Image size 512x512 | CT image | Slice 373 of 605
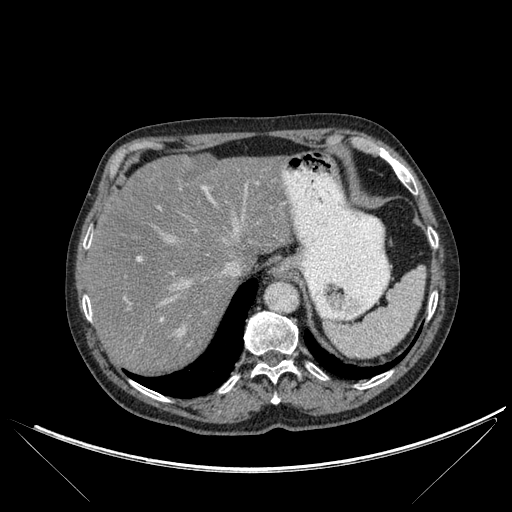

Findings:
* liver lesion: {"x1": 185, "y1": 155, "x2": 216, "y2": 178}
* lung: {"x1": 127, "y1": 278, "x2": 257, "y2": 398}, {"x1": 304, "y1": 331, "x2": 407, "y2": 379}
* bone: {"x1": 244, "y1": 311, "x2": 297, "y2": 354}, {"x1": 271, "y1": 393, "x2": 279, "y2": 403}, {"x1": 428, "y1": 227, "x2": 437, "y2": 247}, {"x1": 83, "y1": 232, "x2": 91, "y2": 248}, {"x1": 357, "y1": 371, "x2": 392, "y2": 389}, {"x1": 82, "y1": 295, "x2": 91, "y2": 320}, {"x1": 379, "y1": 149, "x2": 417, "y2": 193}, {"x1": 219, "y1": 375, "x2": 238, "y2": 392}, {"x1": 130, "y1": 381, "x2": 168, "y2": 401}, {"x1": 428, "y1": 292, "x2": 437, "y2": 317}, {"x1": 251, "y1": 359, "x2": 298, "y2": 383}, {"x1": 306, "y1": 363, "x2": 327, "y2": 380}
* liver: {"x1": 87, "y1": 154, "x2": 291, "y2": 375}